Brain. Field of view 240x240 mm. Slice 98/155. Image size 240x240.
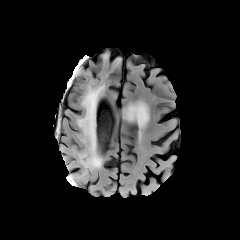
FLAIR magnetic resonance.
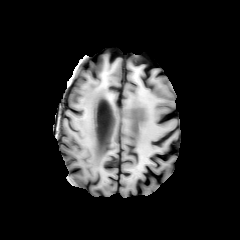
Same slice, T1-weighted MR image.
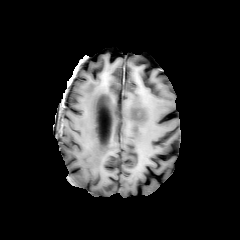
Post-contrast T1-weighted MR image.
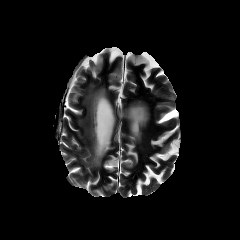
T2-weighted MRI.
Edema — rect(79, 85, 102, 169).